FLAIR MR image.
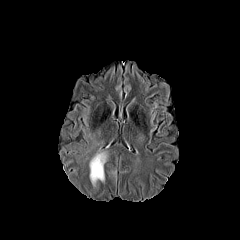
T1-weighted magnetic resonance.
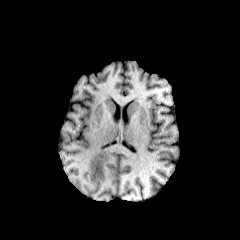
Post-contrast T1-weighted magnetic resonance.
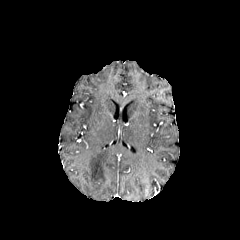
T2-weighted MR image.
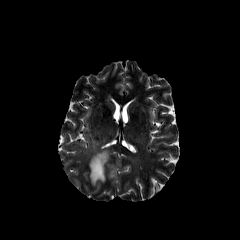
Findings:
- edema: rect(87, 139, 98, 152); rect(86, 147, 108, 186)